CT scan slice 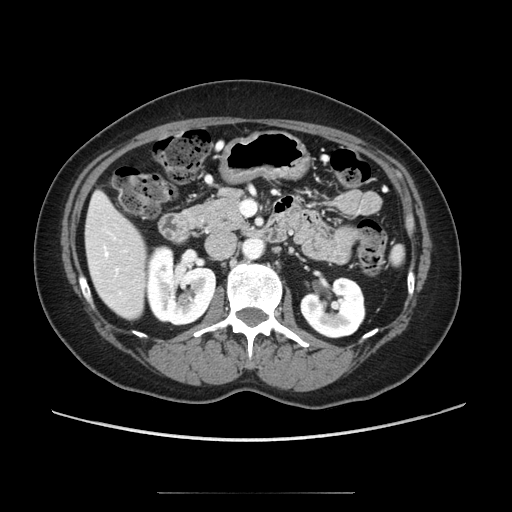 Findings:
- pancreas: x1=185 y1=190 x2=247 y2=230